Slice index 46. Abdomen. 512x512. CT slice.

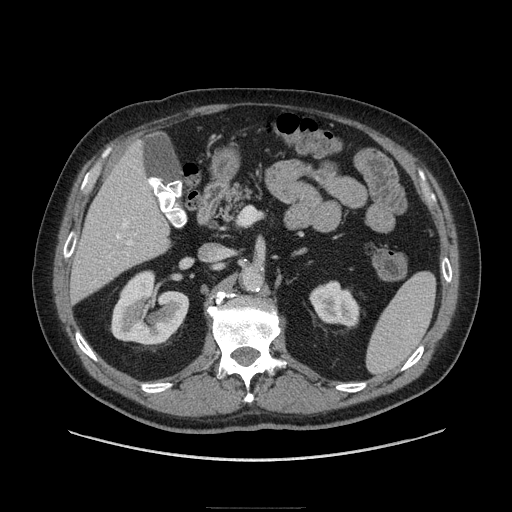 {
  "pancreas": [
    "left=218, top=182, right=253, bottom=221"
  ]
}